Field of view 472x472 mm, Abdomen, CT scan slice, Slice 63/174

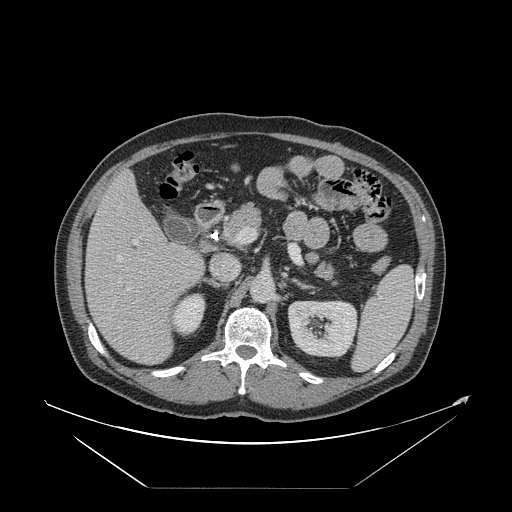

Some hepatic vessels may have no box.
Annotated regions:
• hepatic vessel: bbox=[133, 240, 137, 244]; bbox=[117, 256, 121, 261]; bbox=[126, 287, 130, 290]